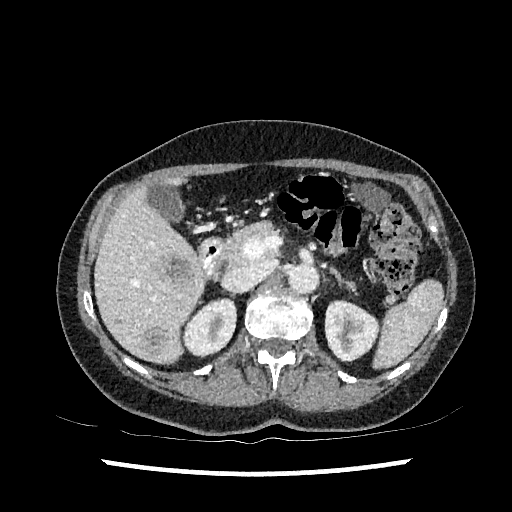 CT scan slice, 512x512 px
<segmentation>
  <liver>[x1=95, y1=186, x2=202, y2=362], [x1=169, y1=179, x2=180, y2=184]</liver>
  <kidney>[x1=185, y1=300, x2=235, y2=354], [x1=325, y1=302, x2=377, y2=360]</kidney>
  <focal_liver_lesion>[x1=141, y1=326, x2=170, y2=355], [x1=158, y1=256, x2=197, y2=286]</focal_liver_lesion>
</segmentation>